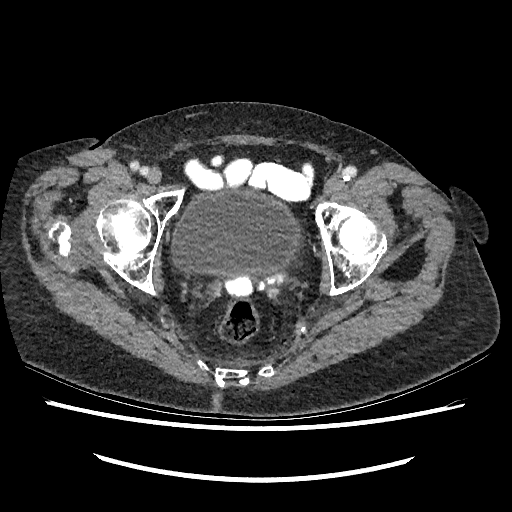
CT scan slice

urinary bladder: (x1=172, y1=185, x2=302, y2=281)